Slice index 117 | Brain
FLAIR MR.
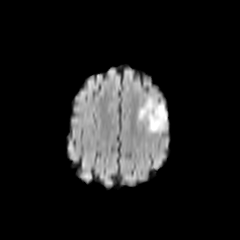
T1-weighted MR image.
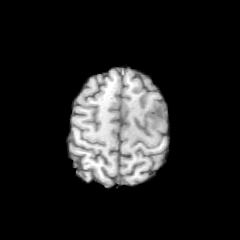
Post-contrast T1-weighted MRI.
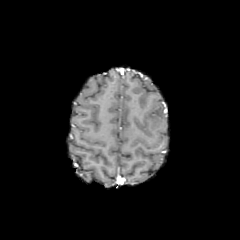
T2-weighted MR.
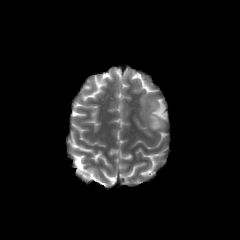
Edema: (left=136, top=95, right=167, bottom=132).
Non-enhancing tumor core: (left=153, top=105, right=164, bottom=117).